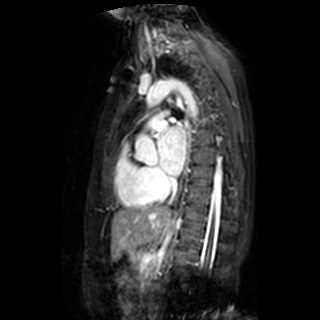

320x320 px; MR image; Heart
left_atrium:
  - left=158, top=126, right=185, bottom=174